Brain, Field of view 240 mm wide, 1.00 mm slice spacing
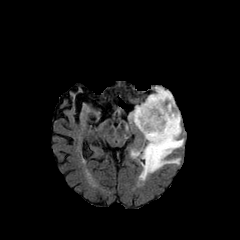
FLAIR MR.
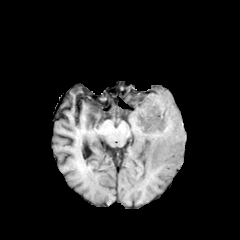
T1-weighted MR image.
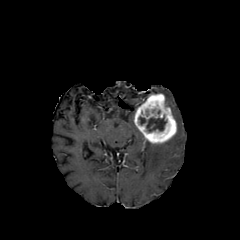
Post-contrast T1-weighted MR image.
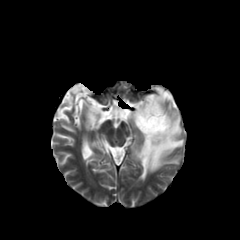
T2-weighted MR.
2 edema regions appear at {"x1": 127, "y1": 111, "x2": 135, "y2": 123}, {"x1": 130, "y1": 86, "x2": 184, "y2": 181}. The non-enhancing tumor core is at {"x1": 147, "y1": 118, "x2": 166, "y2": 131}. The enhancing tumor lies within {"x1": 134, "y1": 93, "x2": 175, "y2": 144}.